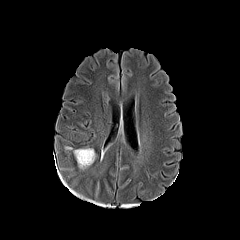
FLAIR magnetic resonance.
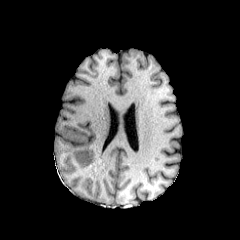
Same slice, T1-weighted MR.
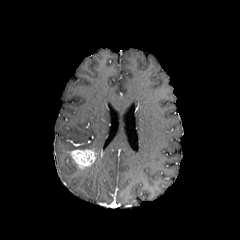
Post-contrast T1-weighted MRI.
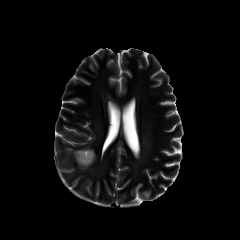
T2-weighted magnetic resonance.
enhancing_tumor:
  - <box>71,149,96,169</box>